FLAIR MR image.
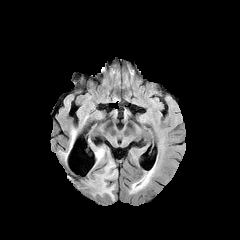
T1-weighted MRI.
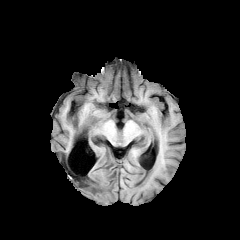
Post-contrast T1-weighted MR image.
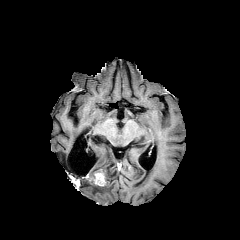
T2-weighted MR.
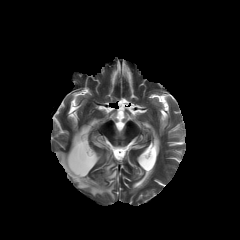
Head.
4 edema regions are located at (142,169,154,183), (80,144,117,198), (70,128,79,149), (58,151,69,160).